CT | Slice index 55 | Abdomen

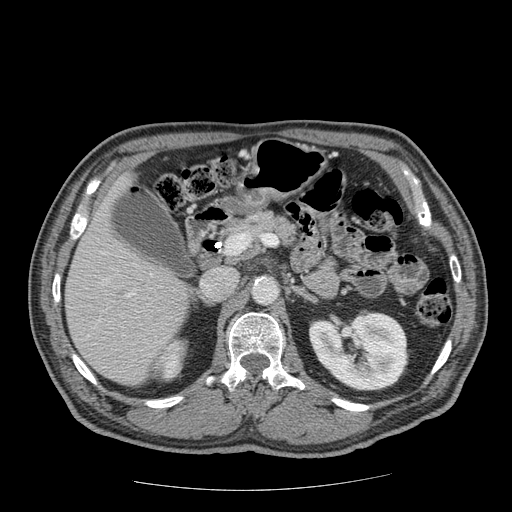
{"pancreas": ["[194, 208, 302, 270]"]}